Field of view 418 mm wide, 2.50 mm slice spacing, CT scan slice
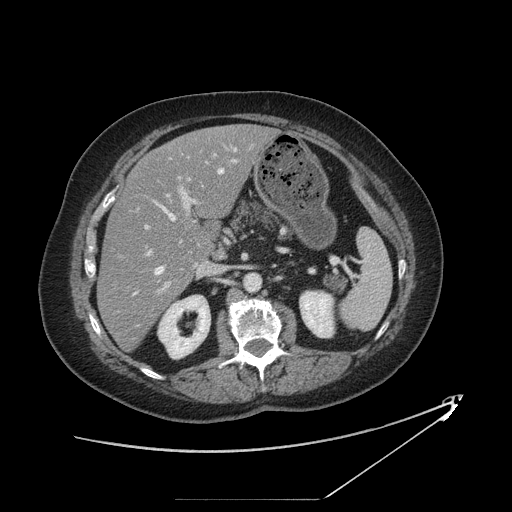
The pancreas lies within x1=229, y1=199, x2=281, y2=237.